FLAIR magnetic resonance.
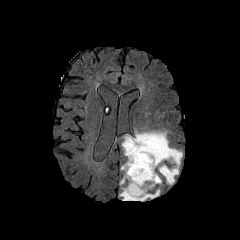
T1-weighted MR.
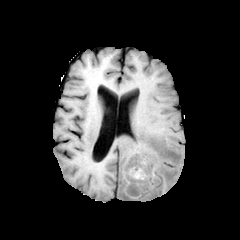
Post-contrast T1-weighted MR image.
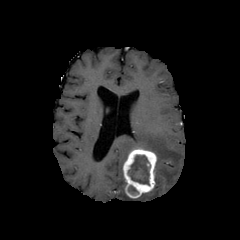
T2-weighted MRI.
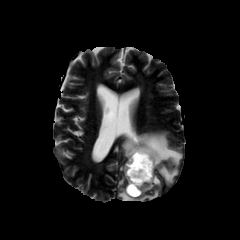
240x240 | Head
Segmented structures:
* enhancing tumor: rect(122, 147, 157, 198)
* non-enhancing tumor core: rect(131, 155, 148, 175); rect(131, 176, 147, 183)
* edema: rect(118, 173, 162, 201); rect(121, 130, 182, 185)